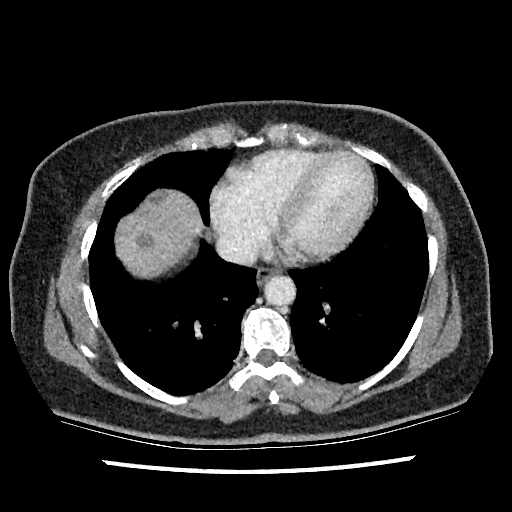 Image size 512x512, CT slice

2 hepatic lesion regions appear at [153, 192, 165, 203], [138, 234, 154, 249]. The liver lies within [117, 192, 200, 273].